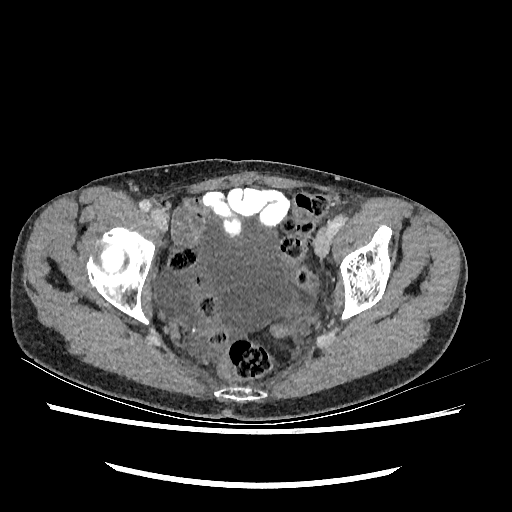 Lower abdomen, 512x512, CT

urinary bladder: box=[157, 218, 313, 340]